Hippocampus. Slice 16 of 32. 36x55. MR.
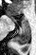

Posterior hippocampus: (x1=14, y1=27, x2=30, y2=44).
Anterior hippocampus: (x1=19, y1=15, x2=29, y2=26), (x1=11, y1=17, x2=16, y2=21).